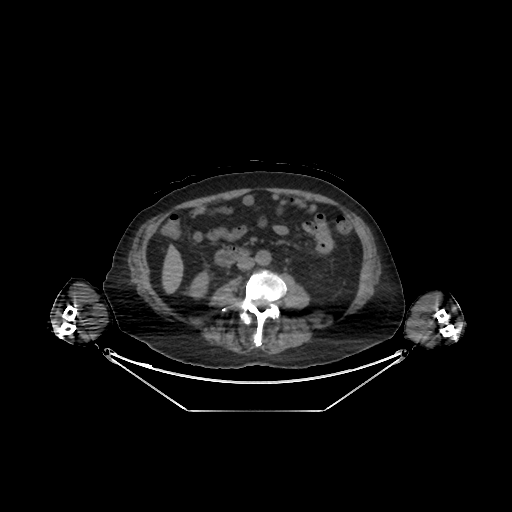

Abdomen. CT. kidney:
  - left=184, top=267, right=213, bottom=299
liver:
  - left=162, top=245, right=182, bottom=292